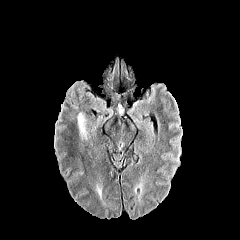
FLAIR MR.
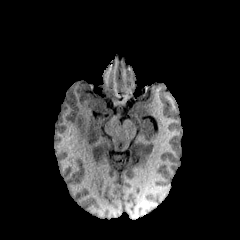
T1-weighted magnetic resonance.
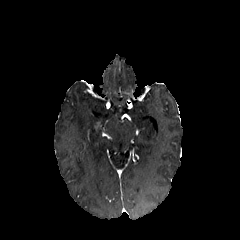
Post-contrast T1-weighted MR.
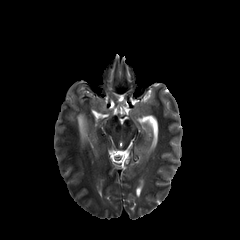
T2-weighted MR.
Head.
{
  "edema": [
    "[x1=77, y1=113, x2=87, y2=140]"
  ]
}